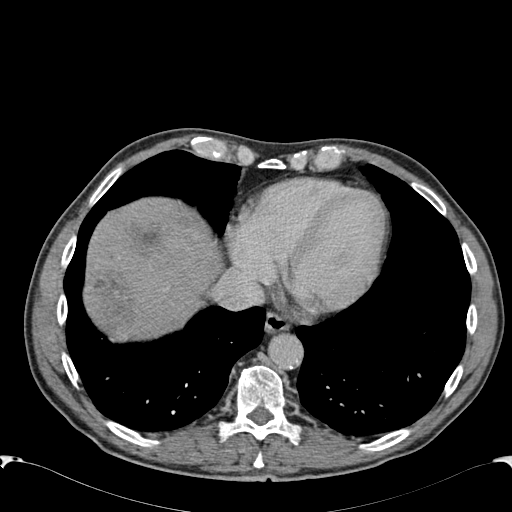 CT

The liver is bounded by x1=84 y1=198 x2=219 y2=338. 3 hepatic lesion regions are located at x1=181 y1=217 x2=190 y2=227, x1=95 y1=271 x2=132 y2=323, x1=132 y1=224 x2=162 y2=254.